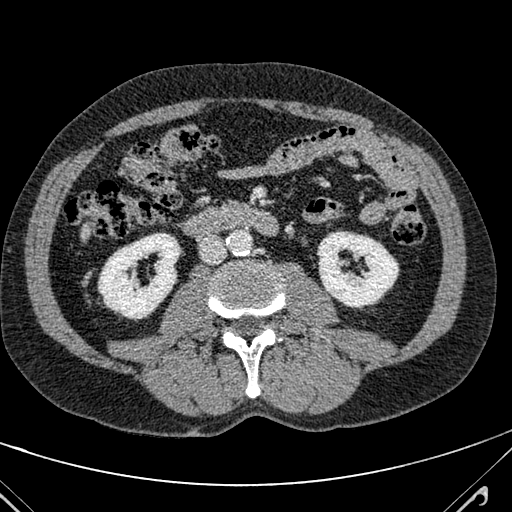
512x512 px | CT image
The liver is located at <box>82,222,91,237</box>.